CT scan slice
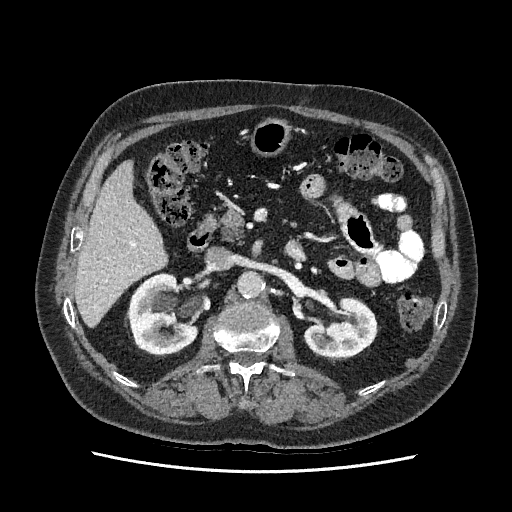
<segmentation>
  <liver>l=76, t=162, r=167, b=327</liver>
  <kidney>l=305, t=295, r=376, b=356; l=129, t=274, r=196, b=353</kidney>
</segmentation>